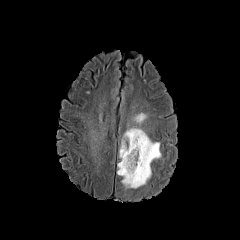
FLAIR MR image.
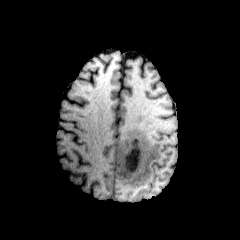
T1-weighted MR image.
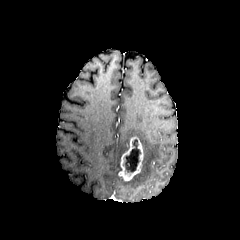
Post-contrast T1-weighted MR of the same slice.
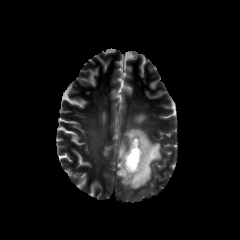
Same slice, T2-weighted MRI.
Brain
edema: bbox=[118, 140, 126, 157]; bbox=[121, 127, 161, 190]; bbox=[133, 113, 146, 123] | enhancing tumor: bbox=[118, 137, 143, 181] | non-enhancing tumor core: bbox=[125, 139, 140, 173]